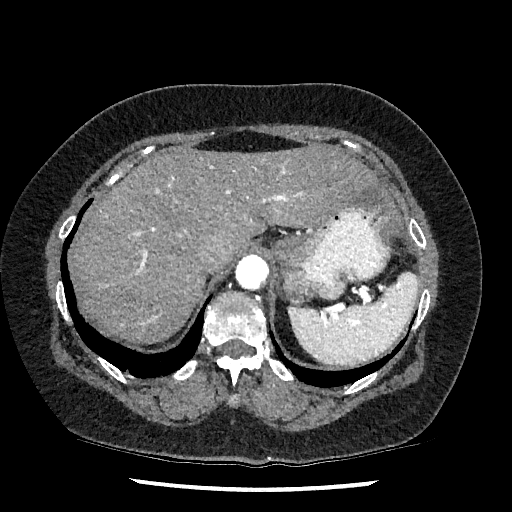 CT

The focal liver lesion appears at bbox=[353, 186, 380, 203]. The liver lies within bbox=[71, 145, 401, 342].